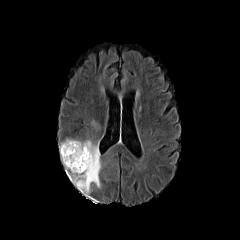
FLAIR MR.
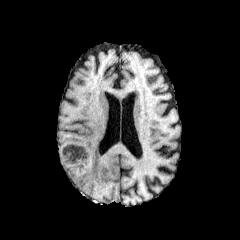
T1-weighted MR.
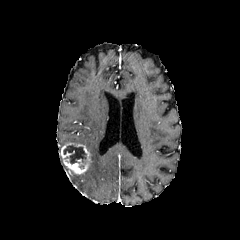
Post-contrast T1-weighted magnetic resonance.
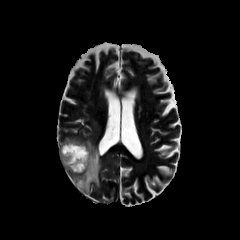
T2-weighted MRI.
Head
Annotated regions:
* enhancing tumor: 61:142:91:174
* non-enhancing tumor core: 63:144:86:164
* edema: 61:138:101:194